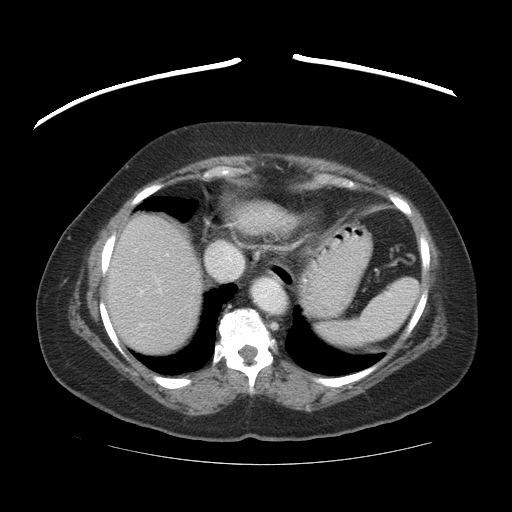

CT image | Liver | 512x512
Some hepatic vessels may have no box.
The hepatic vessel lies within x1=140 y1=290 x2=142 y2=293.